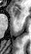

MRI slice

Anterior hippocampus: bounding box 11, 6, 19, 19.